Image width 240 mm, Brain, Image size 240x240
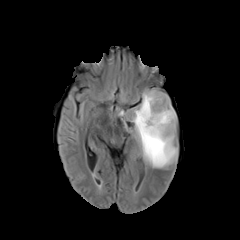
FLAIR MRI.
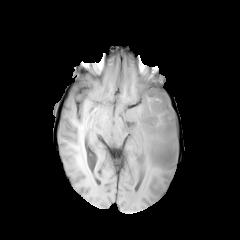
T1-weighted MR.
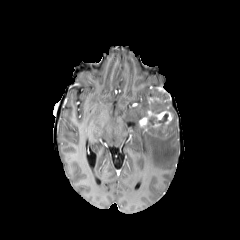
Post-contrast T1-weighted MR image of the same slice.
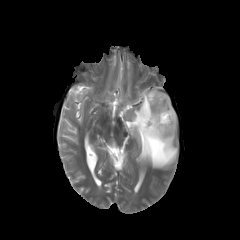
T2-weighted MRI.
Enhancing tumor = 148 111 172 123, 139 117 147 126.
Non-enhancing tumor core = 139 88 174 120, 138 113 172 131.
Edema = 116 87 178 169.